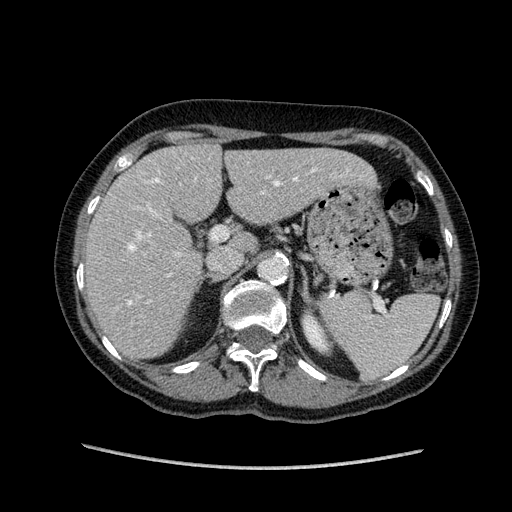
CT.

Liver = l=86, t=145, r=370, b=355.
Kidney = l=304, t=317, r=325, b=348.